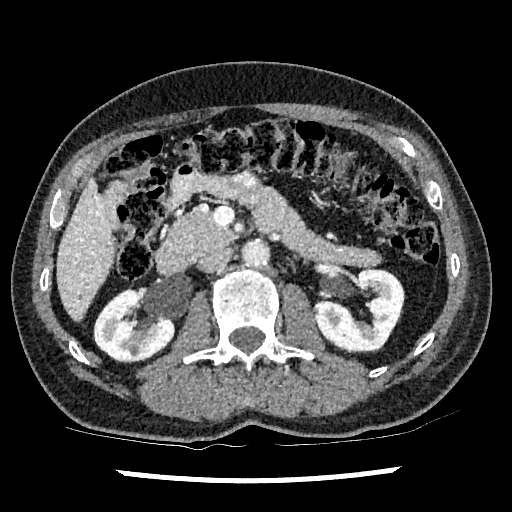 Liver. CT scan slice. Annotated regions:
• kidney: left=316, top=270, right=403, bottom=349; left=95, top=291, right=173, bottom=359
• liver: left=58, top=176, right=114, bottom=320